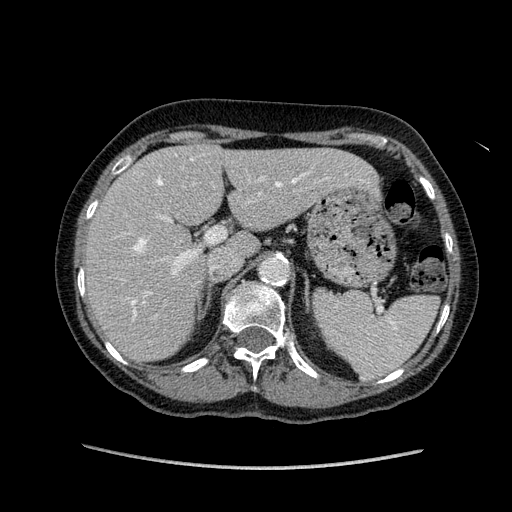

CT scan slice. 512x512 px. liver: [86, 145, 374, 359]